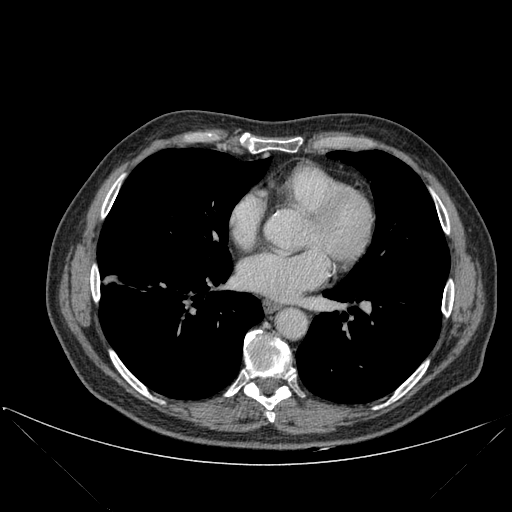

CT image. Lung — [296,150,449,403], [97,148,268,399].
Bone — [249,137,302,153], [90,265,99,301], [433,194,449,233], [244,383,290,422], [101,177,121,217], [110,351,151,398], [225,330,295,396], [385,361,428,404], [442,280,453,316].